Field of view 240 mm wide, 1.00 mm slice spacing, Slice 37/155, Brain
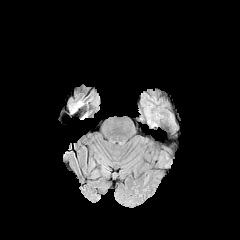
FLAIR MRI.
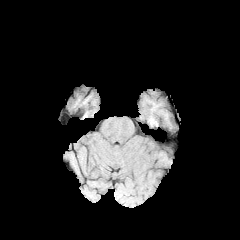
T1-weighted MRI.
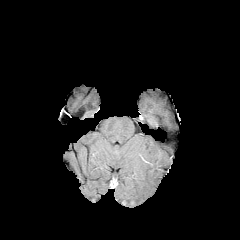
Post-contrast T1-weighted MR of the same slice.
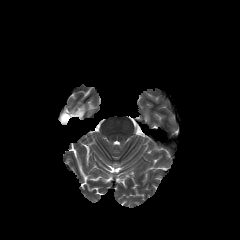
Same slice, T2-weighted magnetic resonance.
The edema is bounded by l=69, t=100, r=83, b=114.